Image size 512x512, CT image

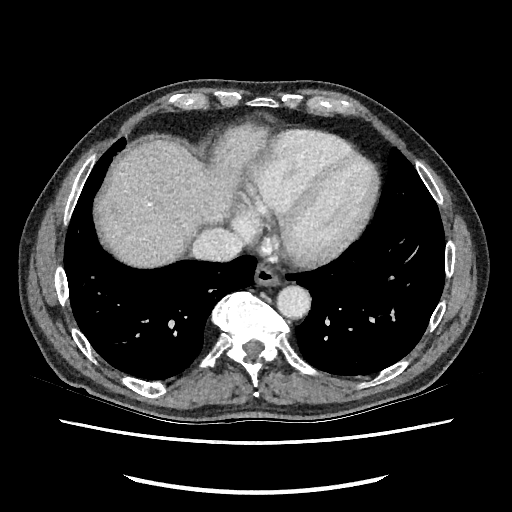 liver: l=99, t=126, r=263, b=267